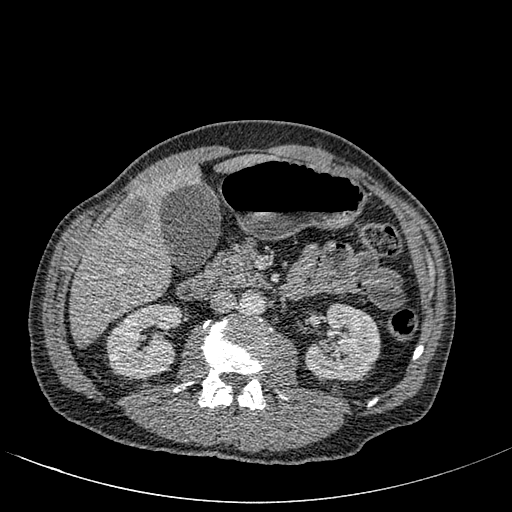

Computed tomography.
The liver lesion is at [x1=115, y1=196, x2=152, y2=233]. 2 liver regions are bounded by [x1=71, y1=164, x2=199, y2=345], [x1=218, y1=155, x2=273, y2=171]. 2 kidney regions are located at [x1=107, y1=304, x2=181, y2=378], [x1=306, y1=304, x2=379, y2=380].